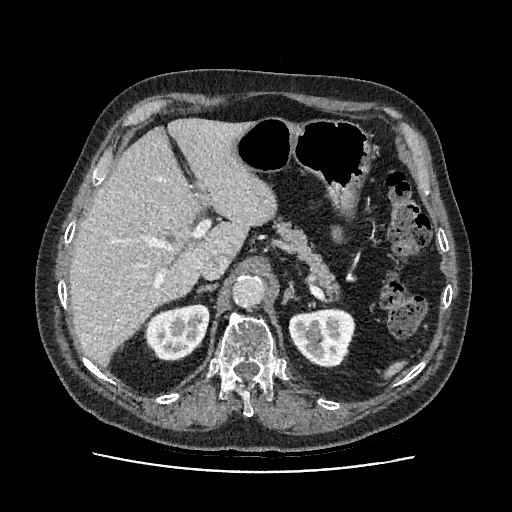 CT scan slice. liver: rect(69, 119, 275, 366) | kidney: rect(289, 310, 353, 365); rect(147, 305, 208, 359)